Slice 111/155, Head
FLAIR MR.
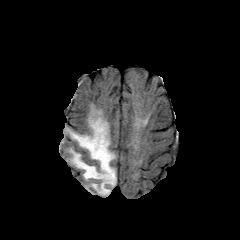
T1-weighted magnetic resonance.
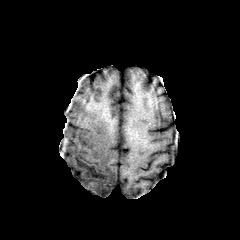
Post-contrast T1-weighted MRI.
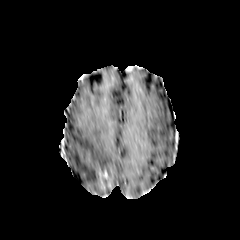
T2-weighted MRI.
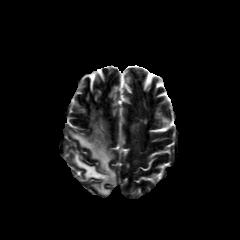
The edema lies within 68:109:116:196. 2 non-enhancing tumor core regions appear at 91:169:100:186, 98:178:110:192. The enhancing tumor lies within 98:170:109:188.